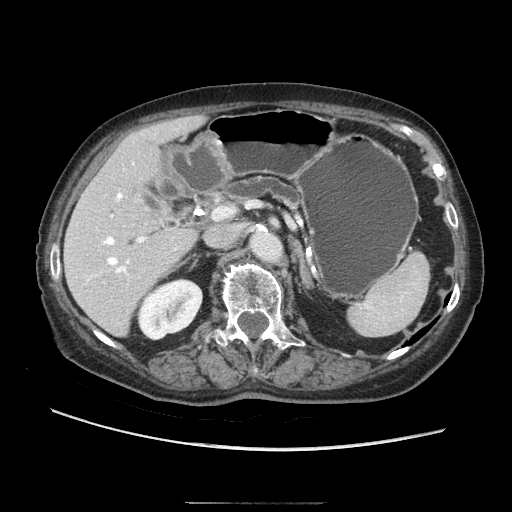
512x512, Computed tomography
<segmentation>
  <pancreas>l=219, t=176, r=300, b=209</pancreas>
</segmentation>